CT scan slice. 512x512 px. 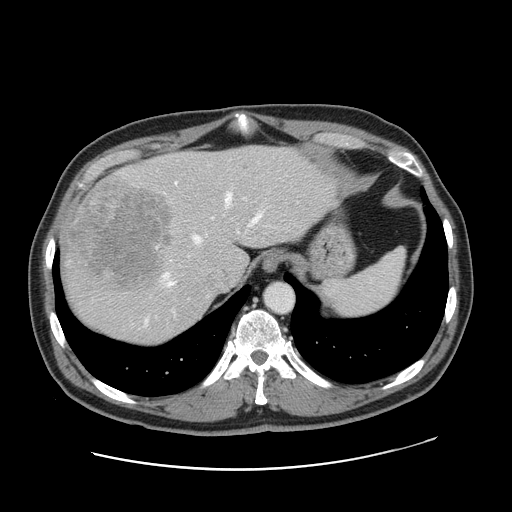 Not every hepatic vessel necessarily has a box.
Hepatic vessel = 225:192:231:205, 212:216:213:217, 251:212:261:223, 237:230:238:232, 145:317:147:324, 193:234:201:242, 172:308:175:315, 175:181:177:183, 245:254:247:261.
Liver tumor = 68:181:172:289.